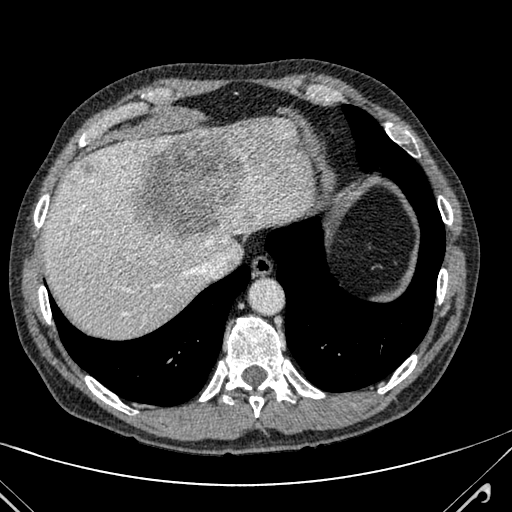
CT

3 liver lesion regions are bounded by [x1=84, y1=164, x2=91, y2=175], [x1=132, y1=135, x2=244, y2=244], [x1=245, y1=211, x2=253, y2=218]. The liver is at [x1=45, y1=119, x2=313, y2=337].